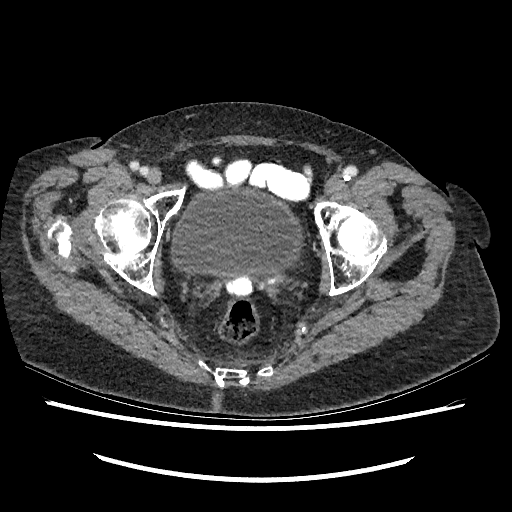 Lower abdomen; CT image

<segmentation>
  <urinary_bladder><bbox>172, 184, 303, 282</bbox></urinary_bladder>
</segmentation>